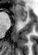 Hippocampus | Magnetic resonance
Anterior hippocampus at x1=15, y1=5, x2=27, y2=21.